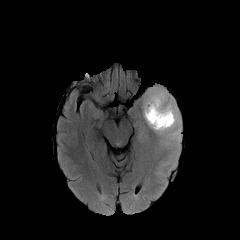
FLAIR magnetic resonance.
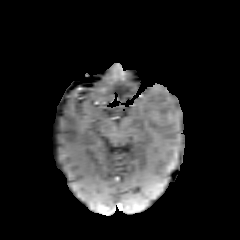
Same slice, T1-weighted magnetic resonance.
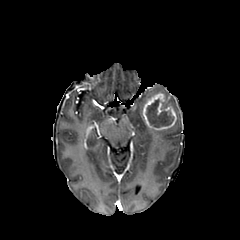
Post-contrast T1-weighted MRI.
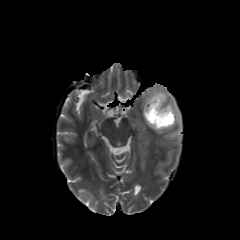
T2-weighted MR of the same slice.
Brain; 240x240 px
The enhancing tumor is located at x1=142, y1=92, x2=176, y2=129. The edema lies within x1=141, y1=85, x2=182, y2=167. 2 non-enhancing tumor core regions appear at x1=162, y1=97, x2=170, y2=108; x1=147, y1=99, x2=173, y2=127.